FLAIR MR.
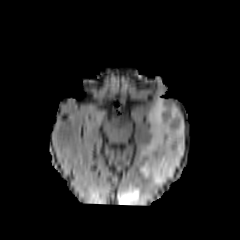
T1-weighted MR image.
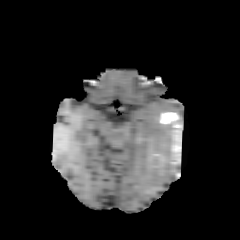
Post-contrast T1-weighted MRI.
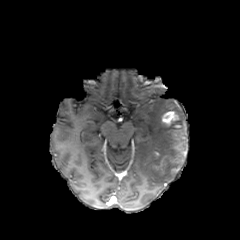
T2-weighted MRI.
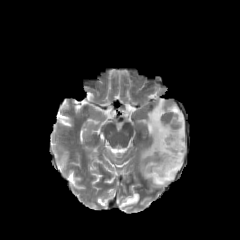
Head
Edema = x1=122 y1=194 x2=139 y2=205, x1=139 y1=94 x2=186 y2=186.
Enhancing tumor = x1=162 y1=111 x2=179 y2=123.
Non-enhancing tumor core = x1=163 y1=120 x2=185 y2=147, x1=171 y1=150 x2=183 y2=163.